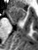

MR
The anterior hippocampus lies within [7,6,26,21].